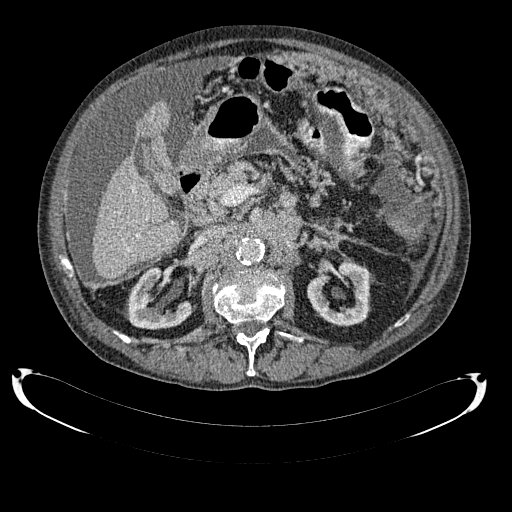
Abdomen. CT.
2 liver regions appear at bbox=[136, 101, 170, 148]; bbox=[92, 153, 180, 281]. 2 kidney regions are located at bbox=[128, 268, 191, 328]; bbox=[307, 261, 369, 325].